512x512, CT scan slice, Abdomen
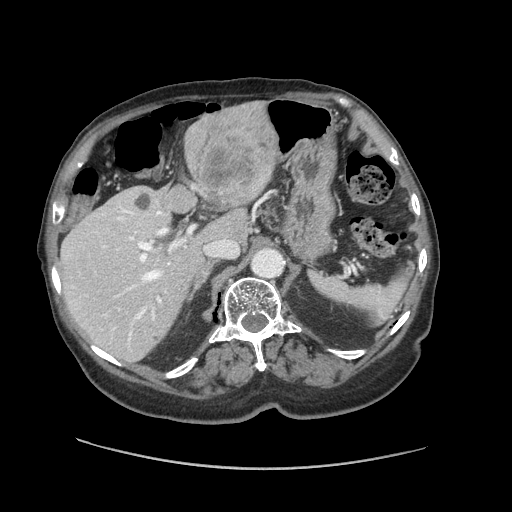 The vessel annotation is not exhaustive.
{
  "liver_tumor": [
    {"x1": 195, "y1": 107, "x2": 276, "y2": 204}
  ],
  "hepatic_vessel": [
    {"x1": 169, "y1": 240, "x2": 183, "y2": 250},
    {"x1": 188, "y1": 228, "x2": 191, "y2": 233},
    {"x1": 157, "y1": 212, "x2": 160, "y2": 213},
    {"x1": 204, "y1": 240, "x2": 238, "y2": 257},
    {"x1": 164, "y1": 228, "x2": 167, "y2": 230},
    {"x1": 142, "y1": 270, "x2": 160, "y2": 280},
    {"x1": 138, "y1": 242, "x2": 151, "y2": 261}
  ]
}